FLAIR MR image.
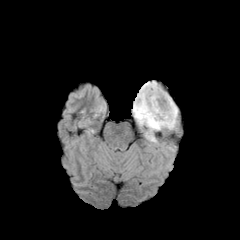
T1-weighted MR.
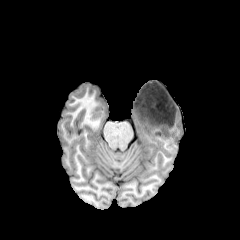
Post-contrast T1-weighted MR image.
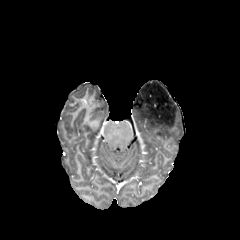
T2-weighted MR.
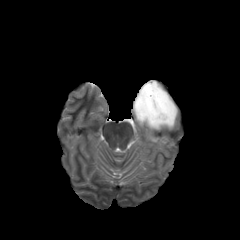
Image size 240x240. Head.
Segmented structures:
- edema: [132, 104, 178, 147]
- non-enhancing tumor core: [134, 82, 176, 126]